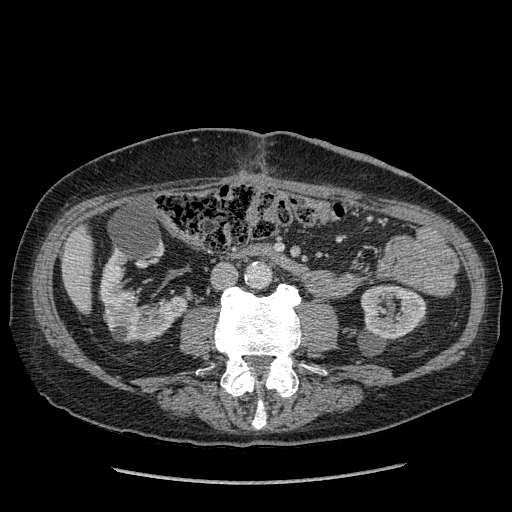 Image size 512x512. Computed tomography.

2 kidney regions are located at (101, 249, 185, 339), (361, 285, 425, 339). The liver is at (62, 227, 92, 312).